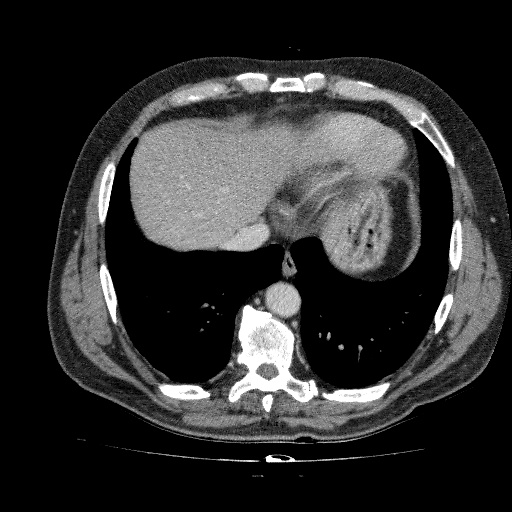
CT slice, 512x512 px, Abdomen
Annotated regions:
* liver: {"x1": 130, "y1": 119, "x2": 330, "y2": 251}, {"x1": 320, "y1": 207, "x2": 347, "y2": 251}